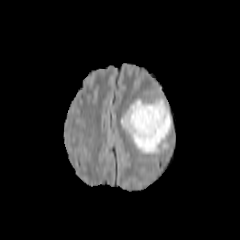
FLAIR MR image.
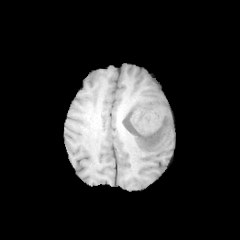
T1-weighted MRI of the same slice.
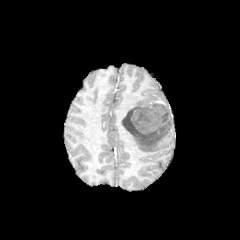
Post-contrast T1-weighted MRI.
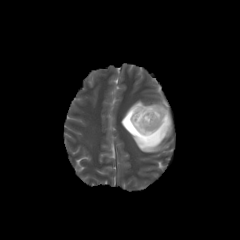
T2-weighted MR of the same slice.
Brain.
The non-enhancing tumor core lies within region(123, 102, 170, 138). The edema lies within region(120, 98, 172, 153).